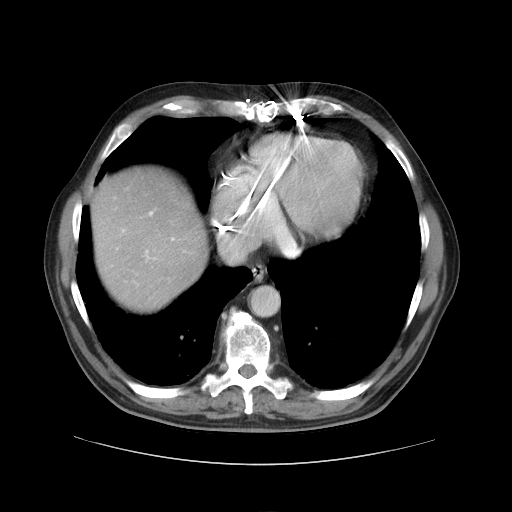

Computed tomography | Liver
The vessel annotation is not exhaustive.
The hepatic vessel is bounded by bbox(150, 211, 152, 214).